Thorax; CT scan slice
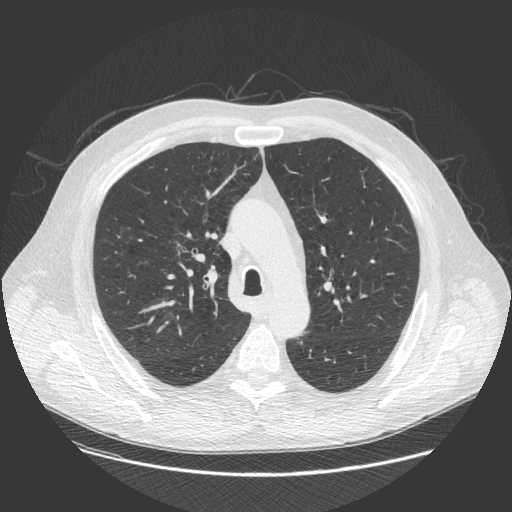

Lung tumor: bounding box 175, 247, 180, 255.